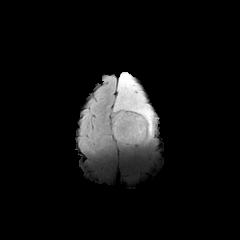
FLAIR magnetic resonance.
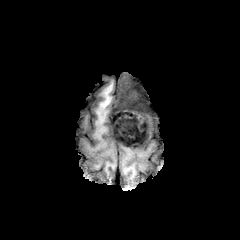
T1-weighted MRI.
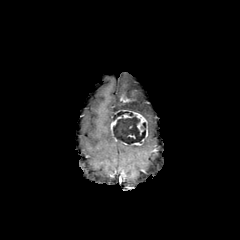
Post-contrast T1-weighted magnetic resonance.
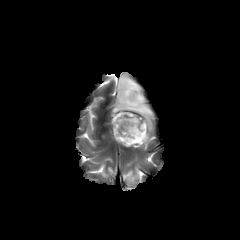
Same slice, T2-weighted MRI.
240x240. Brain.
Findings:
• edema: bbox=[117, 72, 152, 133]
• enhancing tumor: bbox=[129, 111, 147, 138]; bbox=[110, 116, 121, 135]
• non-enhancing tumor core: bbox=[112, 100, 146, 144]